Field of view 379 mm wide, 2.50 mm slice spacing | Abdomen | Computed tomography 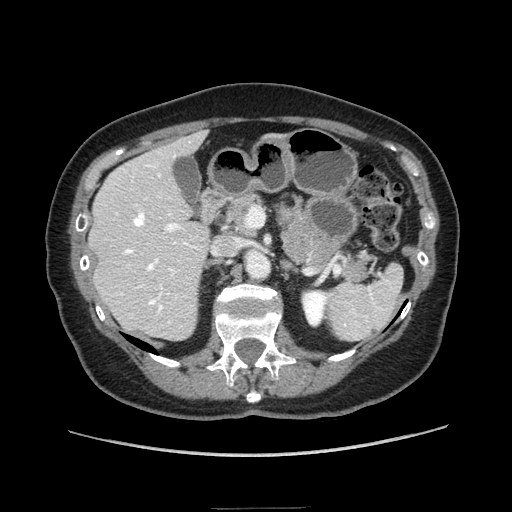

3 pancreas regions appear at box=[227, 194, 261, 229]; box=[344, 258, 368, 283]; box=[276, 197, 337, 267].